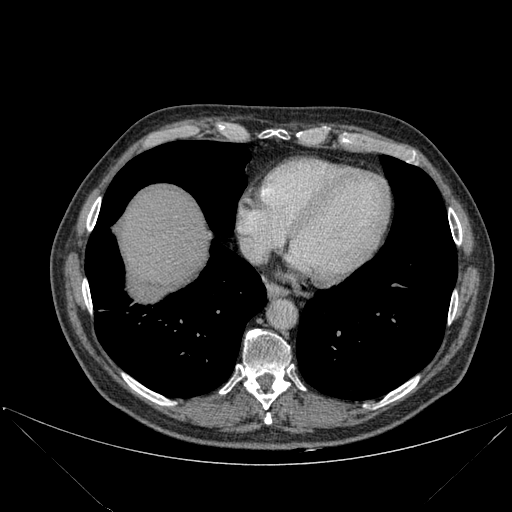 CT, Image size 512x512, Liver
The liver appears at (left=116, top=186, right=211, bottom=304). 10 bone regions are located at (left=448, top=208, right=461, bottom=244), (left=264, top=130, right=285, bottom=137), (left=379, top=376, right=419, bottom=406), (left=264, top=413, right=271, bottom=424), (left=448, top=291, right=457, bottom=323), (left=219, top=383, right=234, bottom=393), (left=237, top=329, right=289, bottom=409), (left=122, top=373, right=172, bottom=405), (left=87, top=197, right=100, bottom=230), (left=82, top=279, right=92, bottom=310). 2 lung regions are located at (left=296, top=155, right=457, bottom=399), (left=85, top=140, right=266, bottom=397).